Brain, Slice 60 of 155
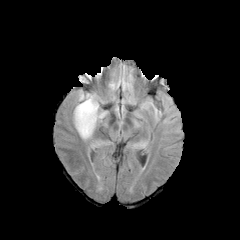
FLAIR MR.
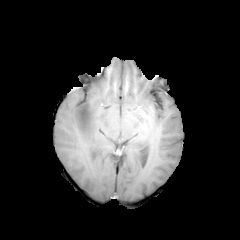
Same slice, T1-weighted magnetic resonance.
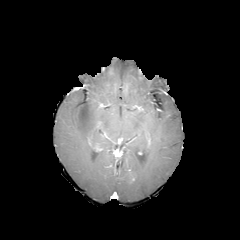
Post-contrast T1-weighted MR image of the same slice.
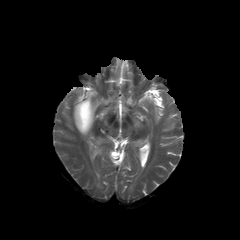
T2-weighted MRI.
Findings:
- non-enhancing tumor core: x1=80 y1=101 x2=91 y2=129
- edema: x1=141 y1=98 x2=160 y2=119, x1=73 y1=90 x2=107 y2=150